FLAIR MR image.
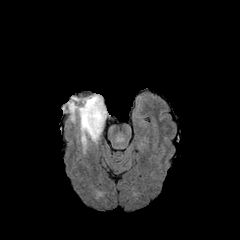
T1-weighted MR image.
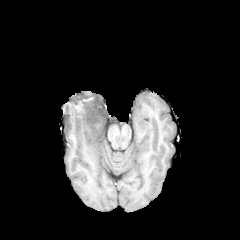
Post-contrast T1-weighted MRI.
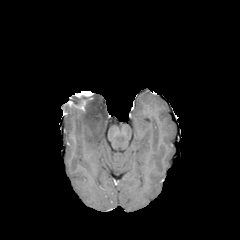
T2-weighted MR image.
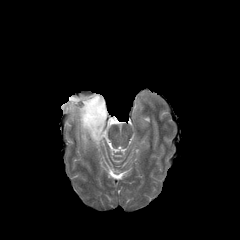
* edema: [68, 105, 106, 147]
* non-enhancing tumor core: [69, 95, 83, 106], [73, 95, 105, 121]
* enhancing tumor: [68, 99, 85, 109]